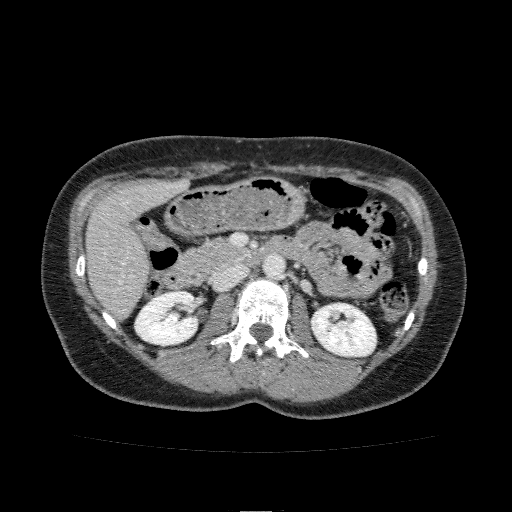
512x512 px; CT image; Liver
liver: [86, 179, 188, 318] | kidney: [312, 303, 375, 356], [135, 292, 196, 345]